512x512, Lower abdomen, Slice 98/629, Image width 400 mm, Computed tomography
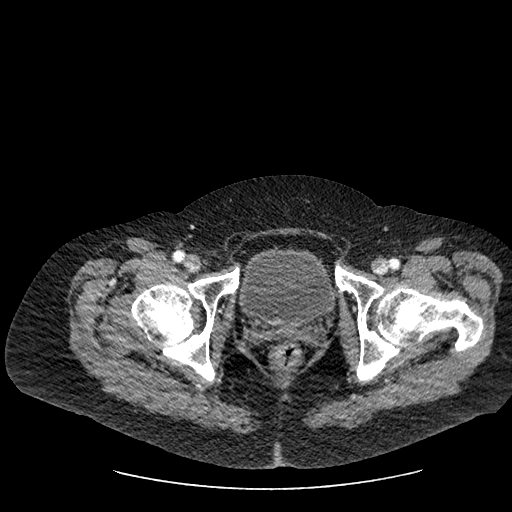

Urinary bladder = (left=235, top=247, right=336, bottom=331).